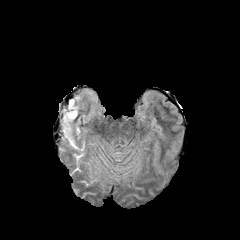
FLAIR MRI.
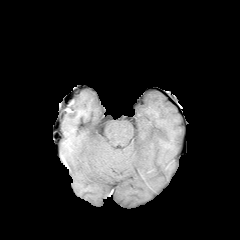
Same slice, T1-weighted magnetic resonance.
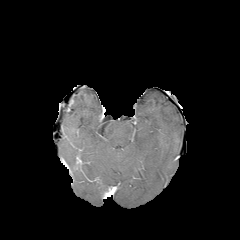
Post-contrast T1-weighted MRI.
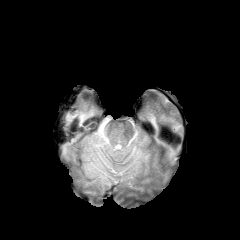
T2-weighted MR.
Image size 240x240
4 edema regions are bounded by <box>76,148,85,161</box>, <box>89,138,112,173</box>, <box>62,102,88,149</box>, <box>117,148,141,172</box>.